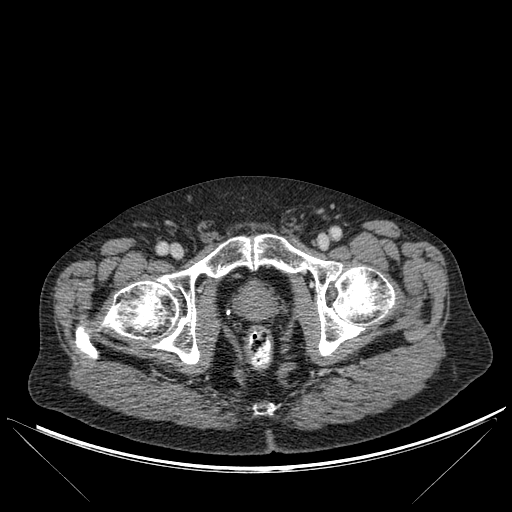
Computed tomography. 512x512 px.

Bone at (254,403,273,414), (75,326,96,358), (101,234,394,364).